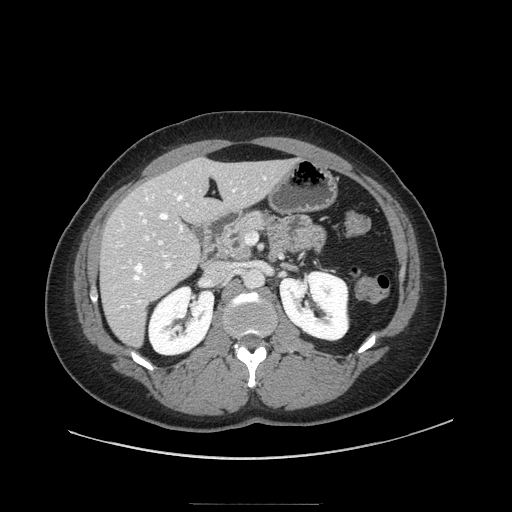 CT scan slice, 512x512

Pancreas at [216, 210, 276, 261].